FLAIR MR image.
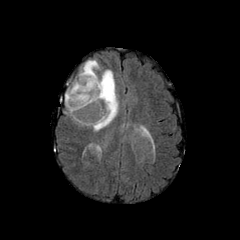
T1-weighted MRI.
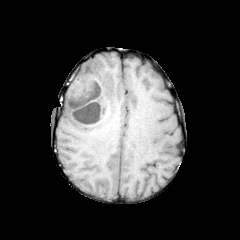
Post-contrast T1-weighted MRI.
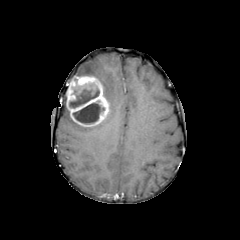
T2-weighted MR image.
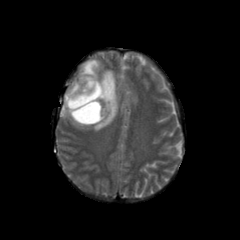
Head
non-enhancing_tumor_core:
  - x1=72, y1=102, x2=104, y2=123
  - x1=69, y1=86, x2=99, y2=108
enhancing_tumor:
  - x1=66, y1=76, x2=108, y2=126
edema:
  - x1=78, y1=60, x2=118, y2=131